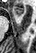
Medial temporal lobe; MRI

anterior hippocampus: <bbox>14, 7, 23, 16</bbox>